512x512, Abdomen, Computed tomography, Slice index 26
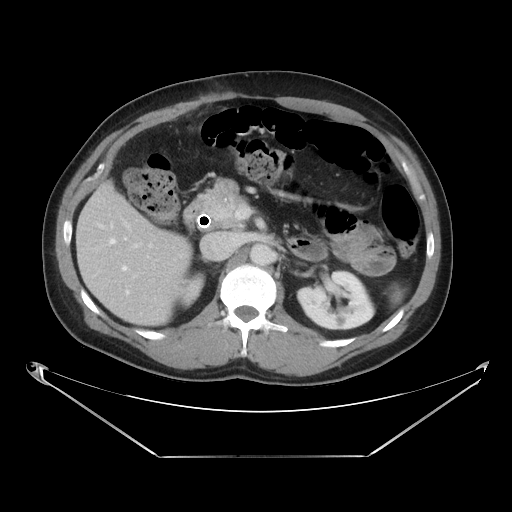
The pancreas is bounded by [196, 192, 244, 230]. The pancreatic tumor appears at [204, 194, 236, 218].